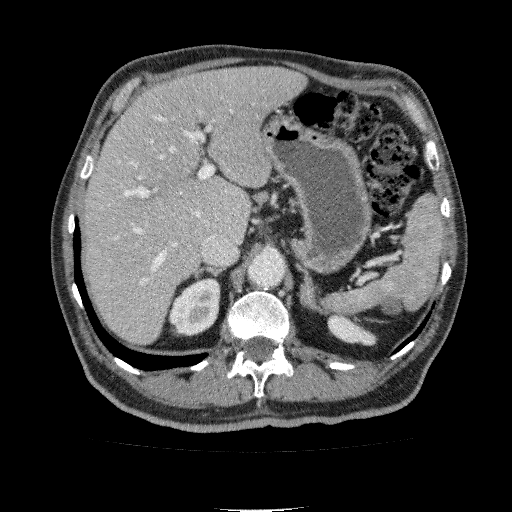

CT, 512x512 px

Liver = 85, 68, 306, 343.
Kidney = 170, 279, 218, 334; 328, 316, 374, 344.